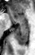 Medial temporal lobe; Magnetic resonance

<segmentation>
  <posterior_hippocampus>[14, 24, 28, 45]</posterior_hippocampus>
  <anterior_hippocampus>[10, 9, 27, 23]</anterior_hippocampus>
</segmentation>